Computed tomography. Slice 553 of 624. 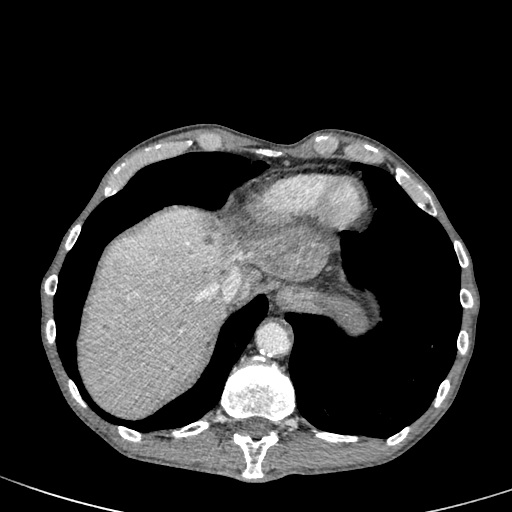
Hepatic lesion: bounding box box(197, 211, 331, 279).
Liver: bounding box box(79, 209, 247, 418); box(240, 274, 257, 295); box(274, 275, 305, 280).